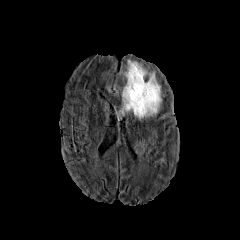
FLAIR magnetic resonance.
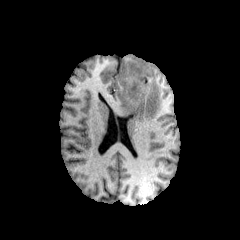
T1-weighted magnetic resonance of the same slice.
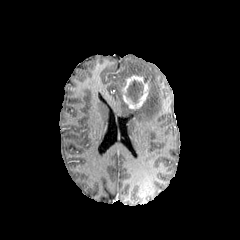
Post-contrast T1-weighted MRI of the same slice.
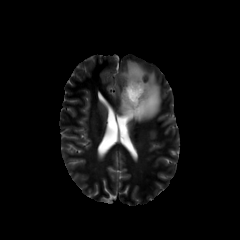
Same slice, T2-weighted MRI.
Brain, 240x240 px
2 edema regions are bounded by box(124, 60, 147, 78); box(119, 73, 161, 121). The enhancing tumor is located at box(123, 75, 152, 109). The non-enhancing tumor core appears at box(125, 79, 143, 102).